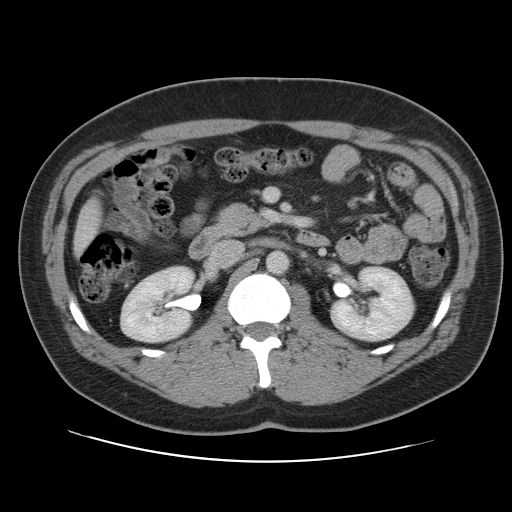
Abdomen. Image size 512x512. CT. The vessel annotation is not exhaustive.
Hepatic vessel at region(89, 229, 94, 233); region(83, 229, 86, 231); region(75, 233, 91, 252); region(80, 202, 95, 221).